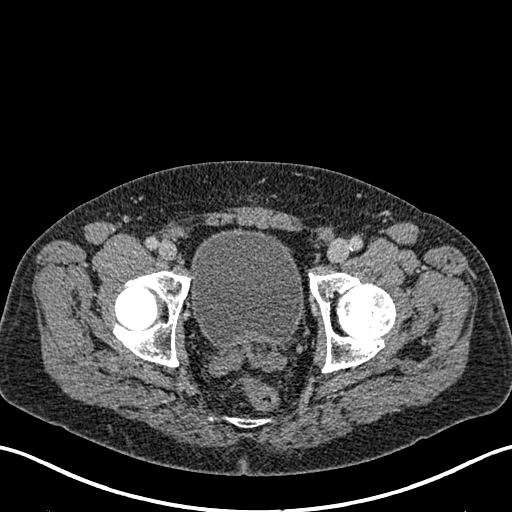
CT slice. The urinary bladder is bounded by <bbox>190, 229, 303, 342</bbox>.